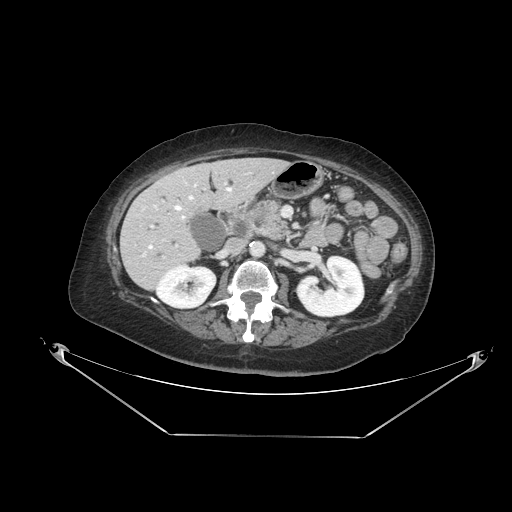
CT, Image size 512x512

The pancreas appears at x1=247 y1=200 x2=285 y2=237. The pancreatic tumor is bounded by x1=250 y1=206 x2=272 y2=219.